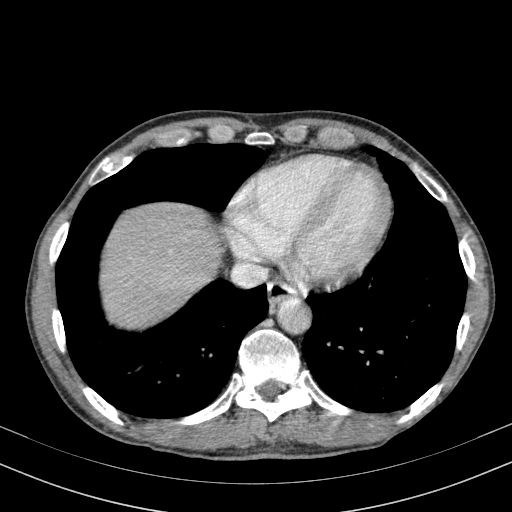
CT slice | Image size 512x512
Segmented structures:
* liver: bbox=[100, 203, 223, 328]